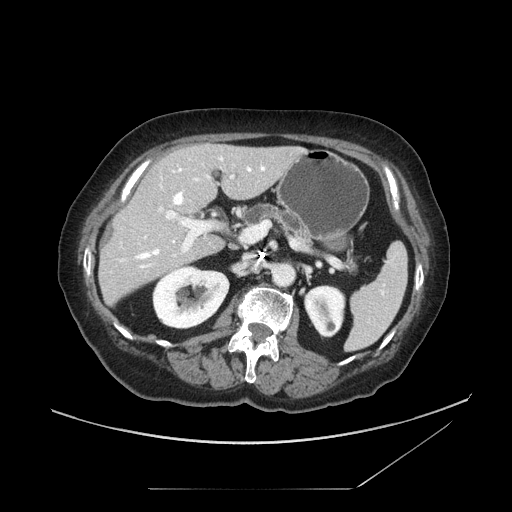
Computed tomography
The pancreas is at bbox=[242, 203, 308, 240].